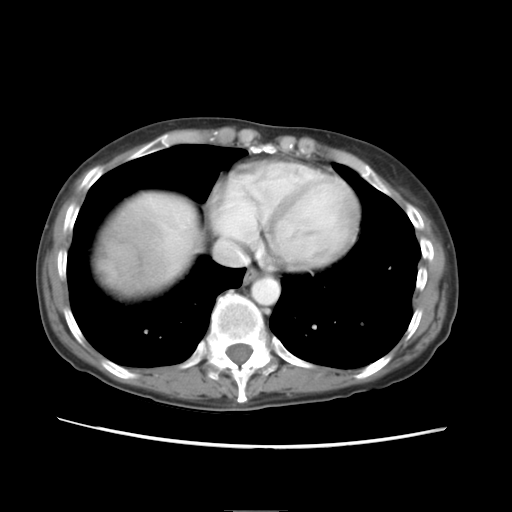 CT scan slice. 512x512 px. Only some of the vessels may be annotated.
liver tumor: left=98, top=211, right=167, bottom=294